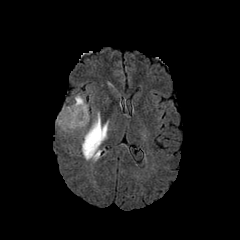
FLAIR MR image.
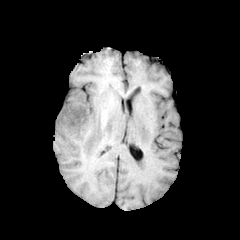
T1-weighted MRI.
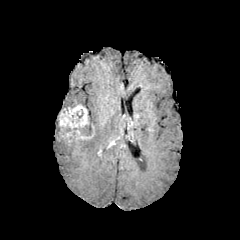
Post-contrast T1-weighted MR image.
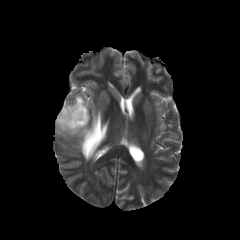
T2-weighted MR.
Image size 240x240 | Head
{"enhancing_tumor": ["rect(58, 105, 94, 139)"], "non-enhancing_tumor_core": ["rect(78, 124, 91, 136)"], "edema": ["rect(80, 111, 108, 162)", "rect(56, 117, 75, 135)", "rect(62, 93, 88, 111)"]}